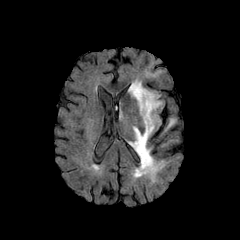
FLAIR MRI.
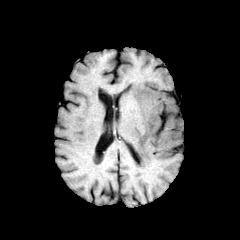
T1-weighted magnetic resonance.
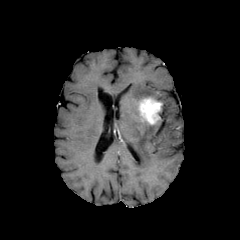
Post-contrast T1-weighted magnetic resonance.
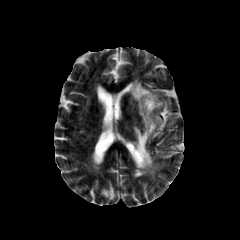
T2-weighted MR image.
Brain
edema:
  - {"x1": 167, "y1": 116, "x2": 176, "y2": 129}
  - {"x1": 128, "y1": 79, "x2": 159, "y2": 107}
  - {"x1": 128, "y1": 122, "x2": 157, "y2": 177}
enhancing_tumor:
  - {"x1": 138, "y1": 96, "x2": 163, "y2": 125}